512x512. CT image.
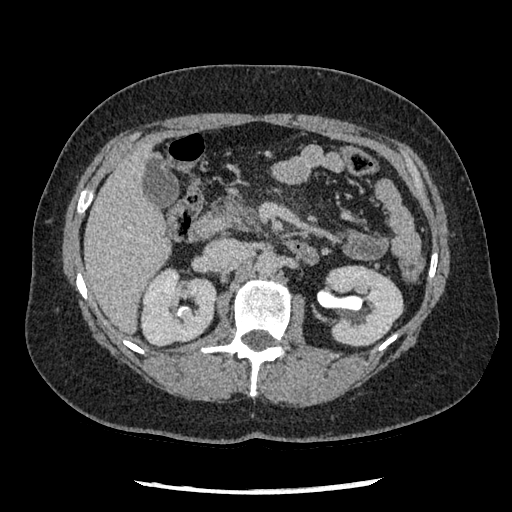
Pancreas at [211,194,257,229].